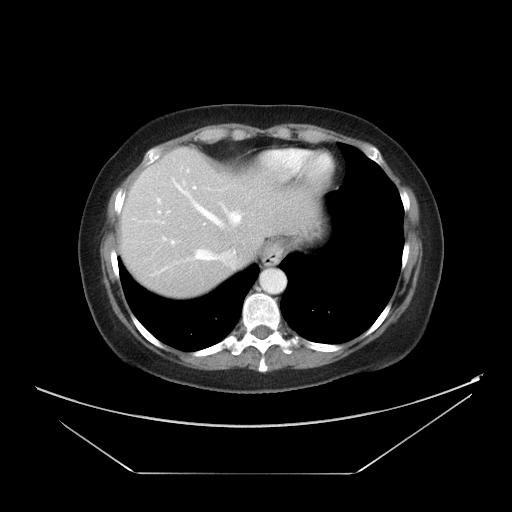

Abdomen | Computed tomography | 512x512
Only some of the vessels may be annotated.
12 hepatic vessel regions appear at [x1=162, y1=222, x2=164, y2=223], [x1=176, y1=184, x2=188, y2=194], [x1=171, y1=240, x2=173, y2=243], [x1=158, y1=211, x2=160, y2=212], [x1=158, y1=199, x2=159, y2=202], [x1=195, y1=249, x2=235, y2=266], [x1=172, y1=179, x2=174, y2=182], [x1=183, y1=182, x2=185, y2=184], [x1=222, y1=206, x2=240, y2=223], [x1=163, y1=237, x2=165, y2=240], [x1=193, y1=186, x2=195, y2=188], [x1=193, y1=202, x2=222, y2=225].